Slice 128/836 | Lower abdomen | Field of view 344 mm wide, 0.80 mm slice spacing | CT image | 512x512
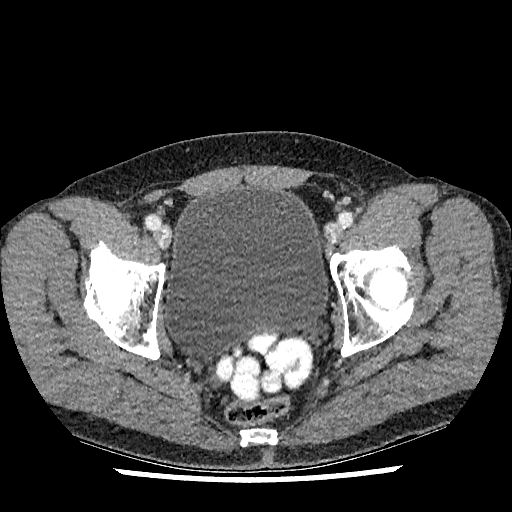
Urinary bladder: bounding box bbox(165, 187, 328, 356).